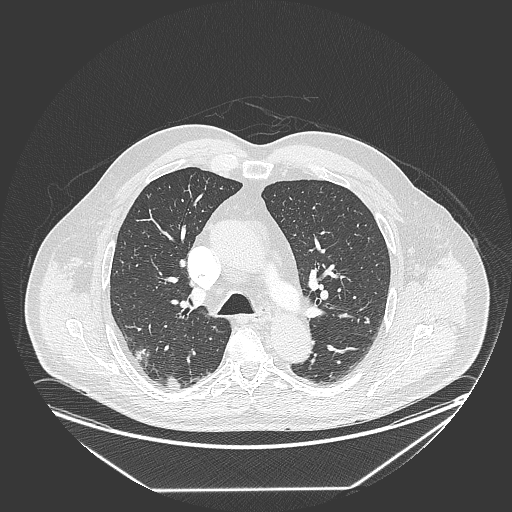

512x512 px, CT scan slice

Lung tumor = [133,348,149,368].